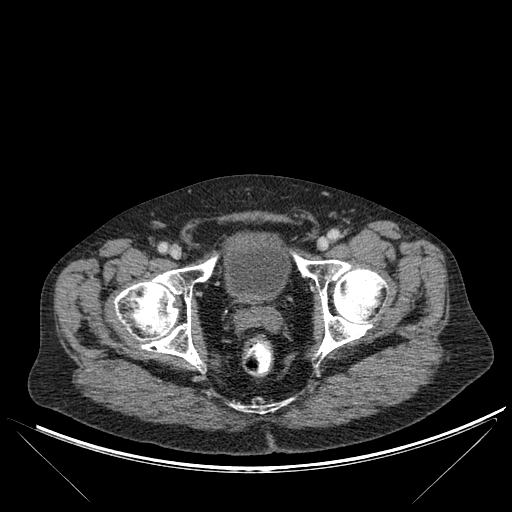
512x512; Pelvis; CT slice

{"urinary_bladder": ["left=221, top=230, right=291, bottom=299"], "bone": ["left=114, top=257, right=216, bottom=366", "left=293, top=255, right=385, bottom=356", "left=250, top=404, right=276, bottom=413"]}